CT slice; 512x512 px
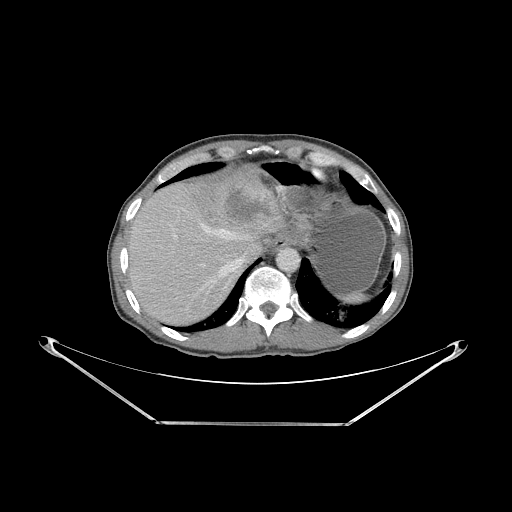

lung:
  - bbox=[295, 259, 386, 327]
  - bbox=[185, 270, 247, 330]
  - bbox=[343, 174, 380, 209]
  - bbox=[171, 163, 222, 182]
bone:
  - bbox=[343, 325, 368, 337]
  - bbox=[226, 267, 311, 335]
  - bbox=[382, 291, 395, 313]
  - bbox=[394, 252, 400, 275]
  - bbox=[126, 290, 139, 313]
  - bbox=[120, 248, 127, 272]
  - bbox=[126, 198, 140, 220]
  - bbox=[360, 175, 372, 187]
  - bbox=[388, 209, 399, 234]
  - bbox=[161, 327, 187, 340]
liver:
  - bbox=[130, 164, 279, 326]
focal_liver_lesion:
  - bbox=[224, 189, 268, 222]